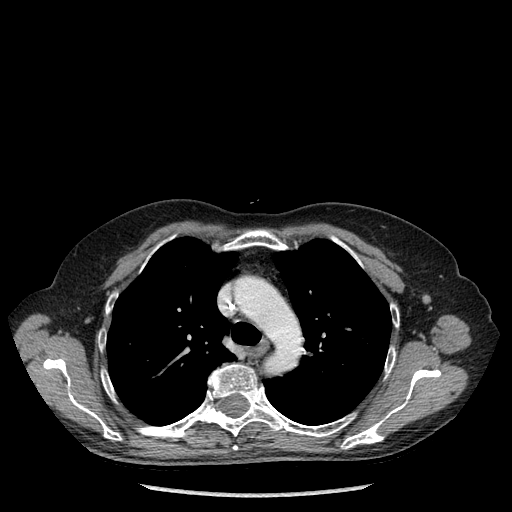

CT scan slice; Chest
Annotated regions:
* bone: region(140, 241, 163, 271); region(390, 303, 399, 327); region(105, 293, 117, 314); region(43, 357, 121, 440); region(221, 230, 287, 250); region(98, 329, 106, 350); region(385, 347, 395, 378); region(341, 369, 440, 448); region(331, 235, 361, 265); region(101, 369, 116, 402); region(137, 364, 355, 437)
* lung: region(265, 239, 391, 425); region(107, 237, 260, 425)